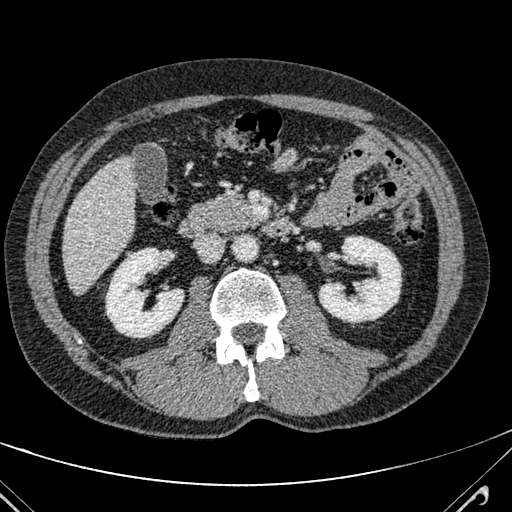 Abdomen. Computed tomography.

Annotated regions:
- focal liver lesion: 110:176:120:189
- liver: 63:157:134:293